Slice 76 of 155. Field of view 240 mm wide, 1.00 mm slice spacing. 240x240 px. Brain.
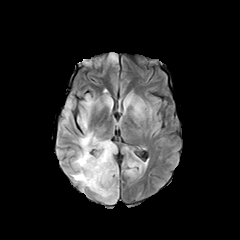
FLAIR MR image.
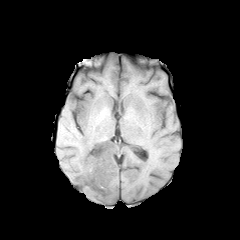
T1-weighted MR.
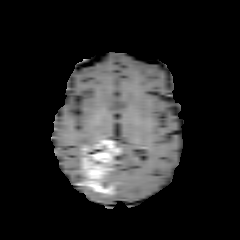
Same slice, post-contrast T1-weighted magnetic resonance.
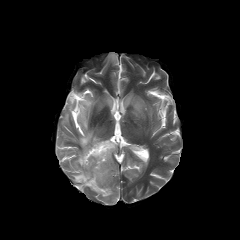
T2-weighted MR image.
Edema at 104:172:114:193, 77:95:93:128, 70:152:84:182, 68:97:75:107, 78:132:99:147.
Enhancing tumor at 80:140:116:195.
Non-enhancing tumor core at 99:168:113:193, 82:140:103:155, 88:158:109:167.